Brain
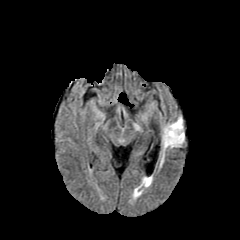
FLAIR MR.
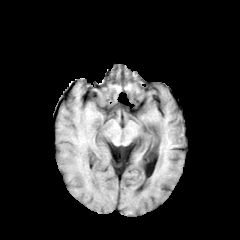
T1-weighted MRI of the same slice.
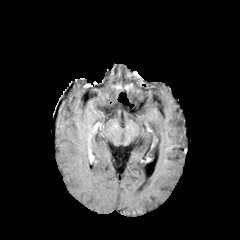
Post-contrast T1-weighted MR image.
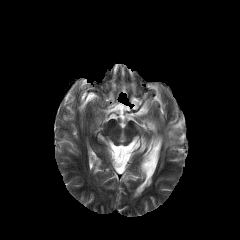
Same slice, T2-weighted MRI.
{
  "edema": [
    "[161, 117, 184, 150]"
  ]
}